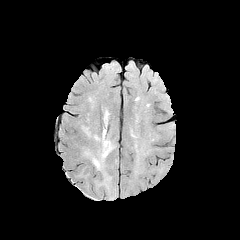
FLAIR magnetic resonance.
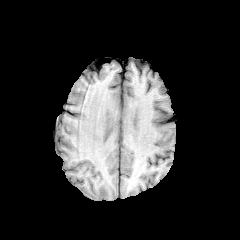
T1-weighted MRI of the same slice.
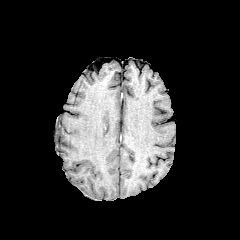
Post-contrast T1-weighted MR image of the same slice.
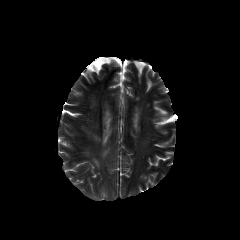
T2-weighted MRI.
Edema: bounding box x1=102, y1=129, x2=114, y2=157; x1=103, y1=110, x2=110, y2=128.